Chest; CT image 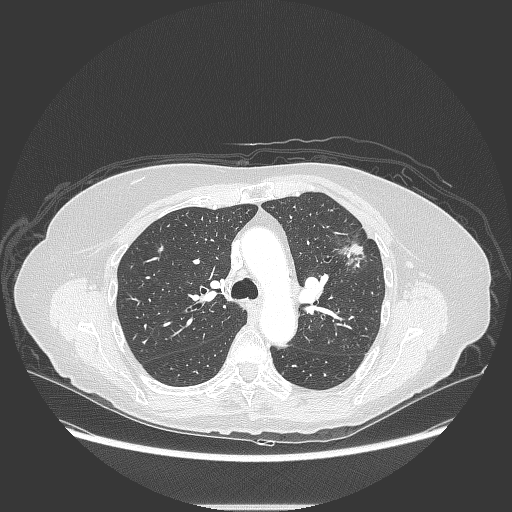 Lung tumor = 337 240 367 269.